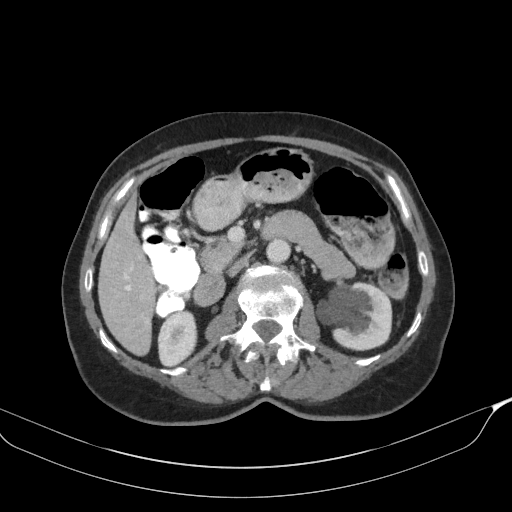 Abdomen; CT slice
The pancreas is at box=[201, 241, 240, 273].